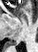
MRI slice.
The posterior hippocampus is at [7, 40, 19, 45].